Slice index 30. Pelvis. CT image. 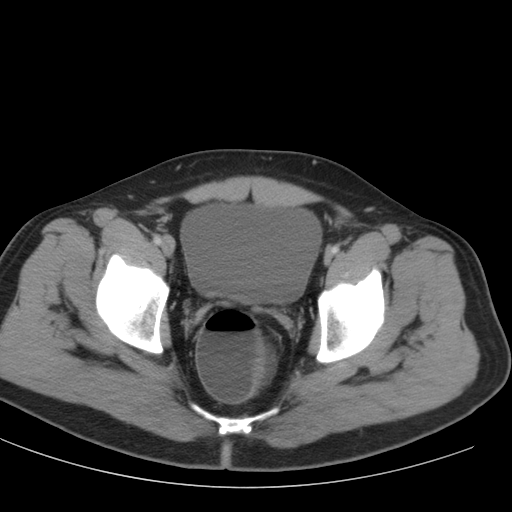 Urinary bladder: bounding box <box>181,197,321,304</box>.